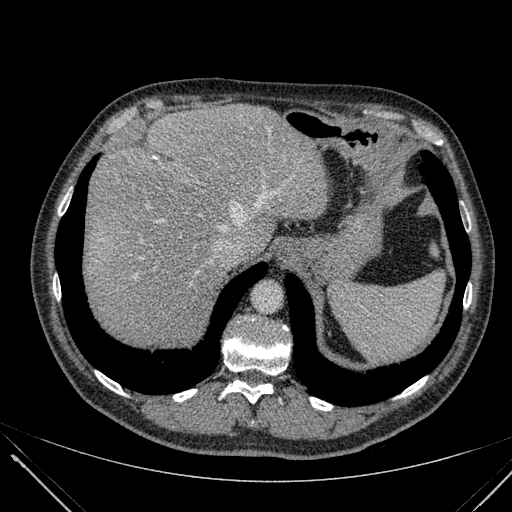

Image size 512x512 | Computed tomography

- liver: box=[83, 104, 328, 347]